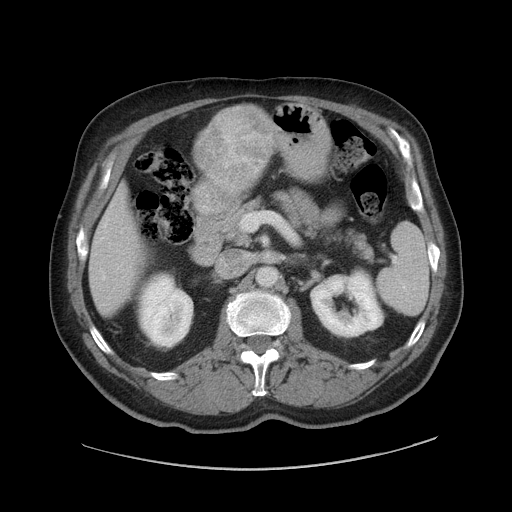
Computed tomography; Liver

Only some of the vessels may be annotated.
The hepatic vessel lies within [x1=102, y1=276, x2=104, y2=279]. The liver tumor lies within [x1=197, y1=106, x2=275, y2=188].